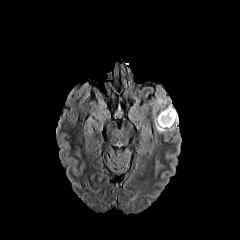
FLAIR magnetic resonance.
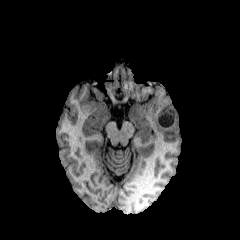
Same slice, T1-weighted magnetic resonance.
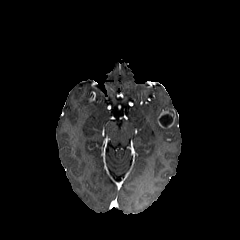
Post-contrast T1-weighted magnetic resonance.
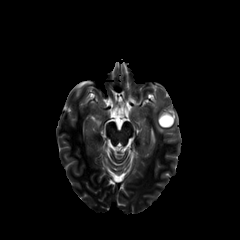
T2-weighted MR image.
The enhancing tumor is bounded by 157 108 175 128. The non-enhancing tumor core is at 160 115 172 128. 2 edema regions are located at 130 107 151 148, 147 87 178 135.